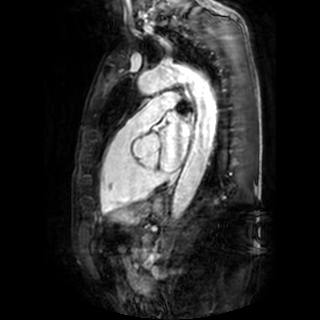
Cardiac; MRI slice

Segmented structures:
• left atrium: <bbox>159, 113, 189, 171</bbox>